Slice index 50 | Image size 512x512 | CT scan slice
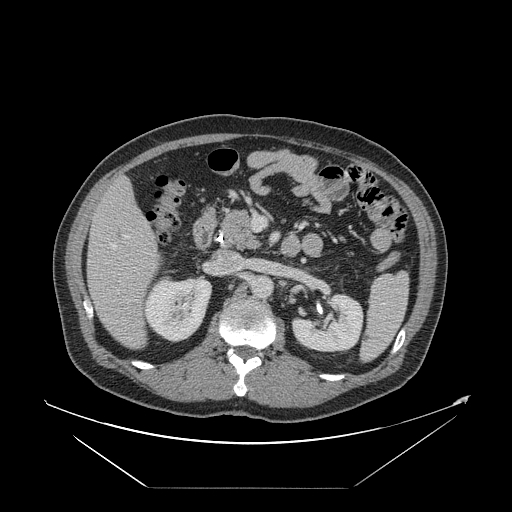 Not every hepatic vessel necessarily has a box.
Findings:
- hepatic vessel: x1=112 y1=245 x2=115 y2=248, x1=123 y1=235 x2=127 y2=238